CT image 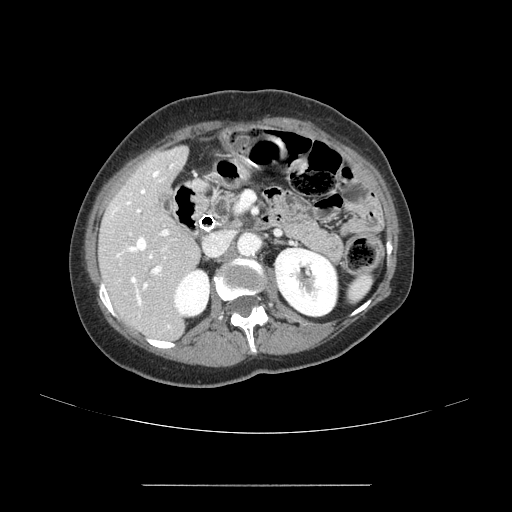

Pancreas: [203, 193, 237, 226].